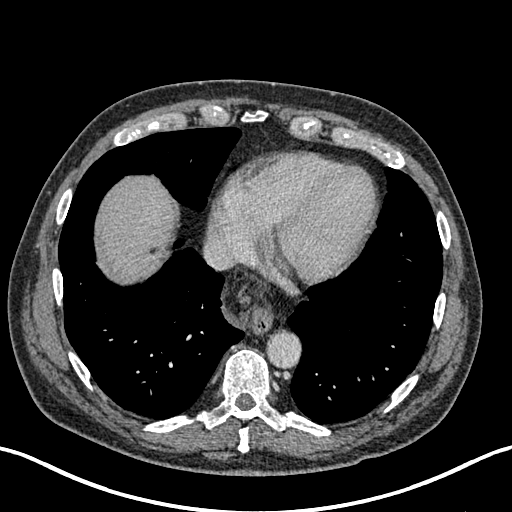

CT slice

<segmentation>
  <liver><box>95,176,177,280</box></liver>
  <focal_liver_lesion><box>147,245,159,255</box></focal_liver_lesion>
</segmentation>